Computed tomography. Liver. 512x512.
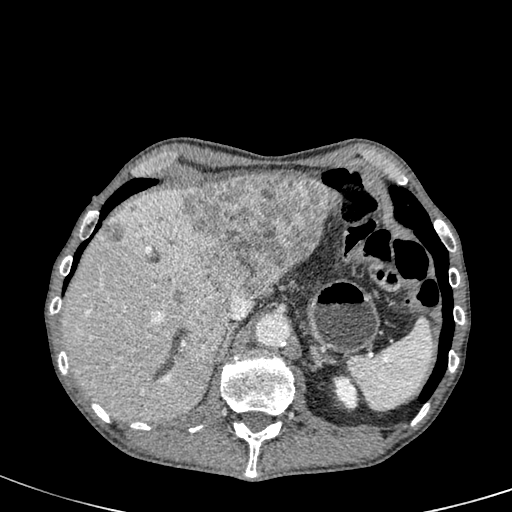
Kidney: l=329, t=373, r=362, b=411.
Liver: l=62, t=188, r=241, b=422.
Hepatic lesion: l=183, t=176, r=339, b=297; l=103, t=224, r=123, b=241; l=173, t=292, r=182, b=302.